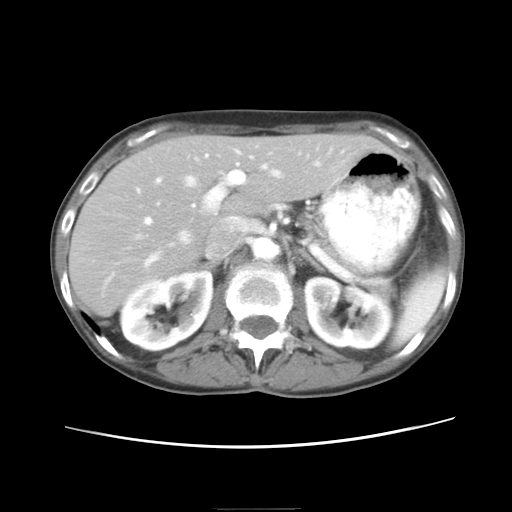
CT image. Image size 512x512. Abdomen.
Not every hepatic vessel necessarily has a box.
hepatic_vessel:
  - box(144, 217, 150, 223)
  - box(204, 169, 244, 205)
  - box(192, 203, 194, 206)
  - box(144, 253, 157, 264)
  - box(235, 149, 239, 153)
  - box(186, 176, 194, 184)
  - box(272, 170, 278, 175)
  - box(180, 231, 187, 239)
  - box(250, 156, 251, 157)
  - box(262, 164, 265, 168)